Slice index 25; Computed tomography; Field of view 402x402 mm 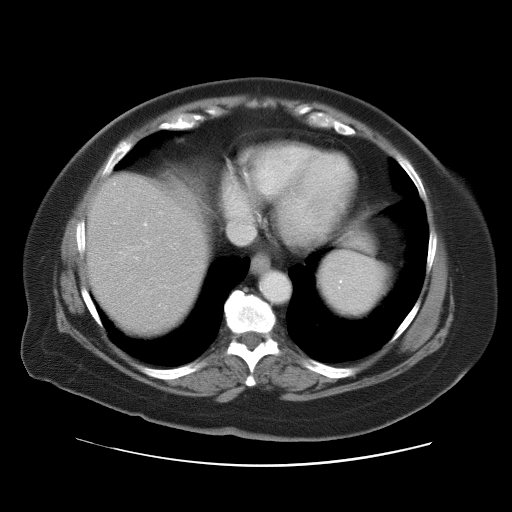
spleen:
  - [318, 254, 385, 317]